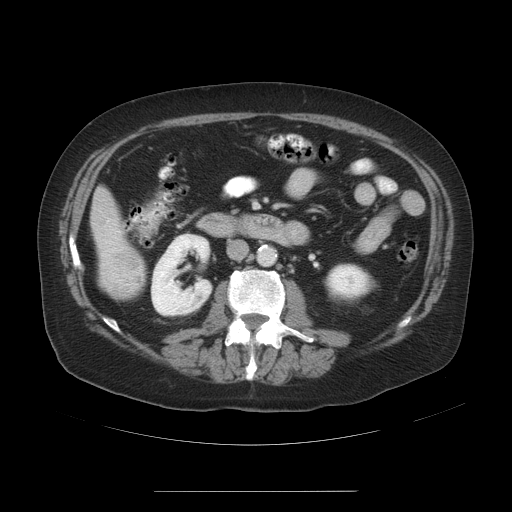
512x512. Abdomen. CT image.
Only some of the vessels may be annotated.
Liver tumor — 100, 246, 144, 298.
Hepatic vessel — 107, 218, 110, 221; 114, 237, 116, 238.